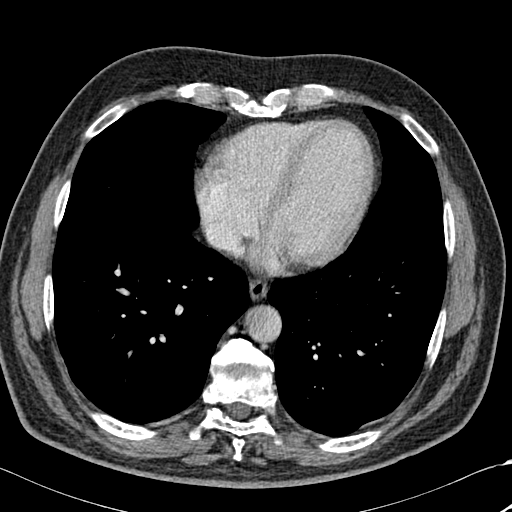

512x512 px; Chest; CT scan slice

Lung: bounding box <box>52,100,250,424</box>, <box>267,106,446,436</box>.
Bone: bounding box <box>43,277,53,324</box>, <box>303,85,326,95</box>, <box>228,88,294,117</box>, <box>177,84,204,91</box>, <box>55,183,69,224</box>, <box>190,338,275,459</box>, <box>320,431,379,452</box>, <box>178,93,194,96</box>, <box>444,203,454,252</box>, <box>403,115,437,152</box>, <box>93,414,154,439</box>, <box>428,313,445,360</box>, <box>86,106,125,136</box>.